FLAIR MR.
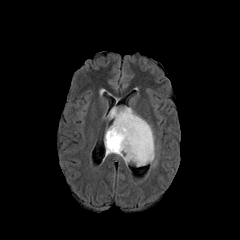
T1-weighted MR image.
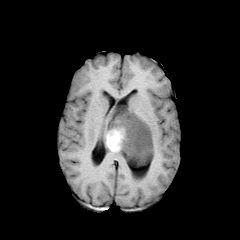
Post-contrast T1-weighted MRI.
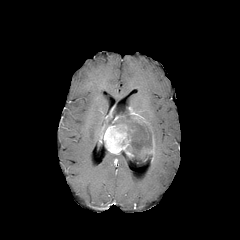
T2-weighted MR.
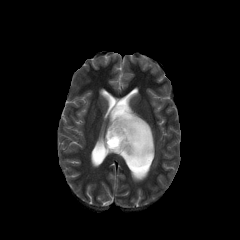
Head
Segmented structures:
- non-enhancing tumor core: <box>113,106,152,165</box>
- edema: <box>148,145,157,167</box>, <box>148,122,155,142</box>, <box>117,154,135,166</box>
- enhancing tumor: <box>142,136,154,161</box>, <box>104,116,133,157</box>, <box>128,107,148,125</box>